Slice 26 of 71; Field of view 418 mm wide, 2.50 mm slice spacing; Computed tomography

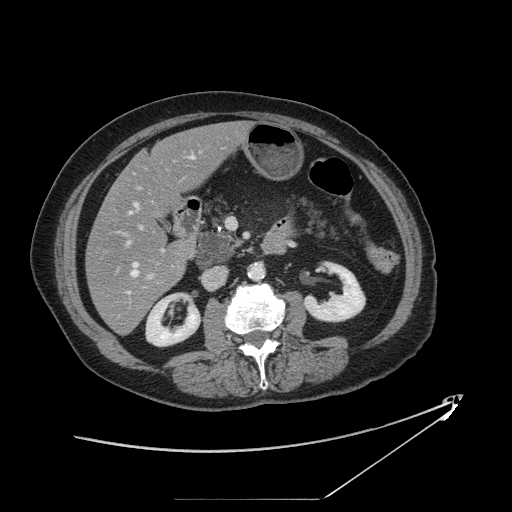
<segmentation>
  <pancreatic_tumor>[197, 234, 230, 267]</pancreatic_tumor>
  <pancreas>[198, 263, 225, 269], [285, 192, 341, 242], [196, 230, 242, 262]</pancreas>
</segmentation>